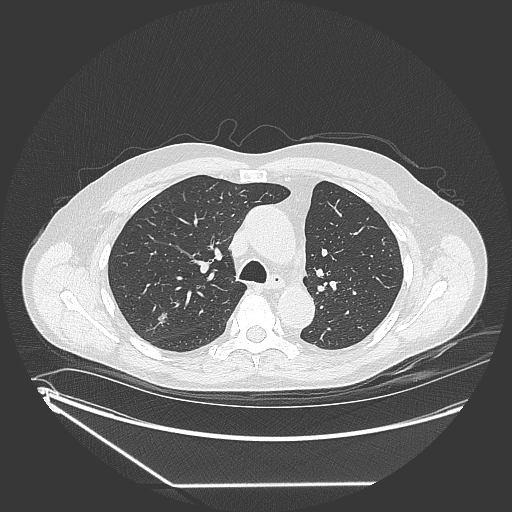
CT image
lung tumor: 157:312:168:322